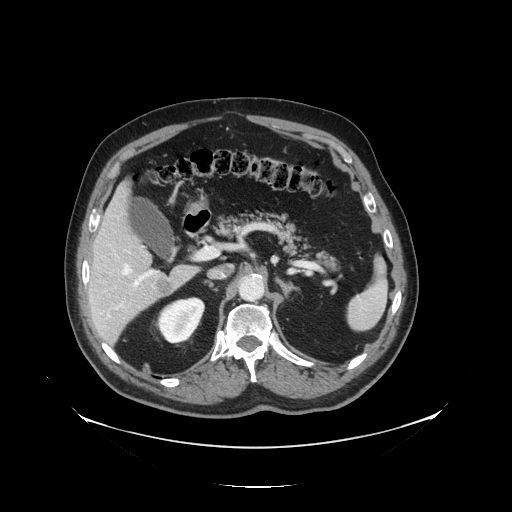 CT image.
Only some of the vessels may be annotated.
- liver tumor: 157:279:173:294
- hepatic vessel: 122:263:131:275, 127:251:129:252, 107:315:110:317, 117:304:122:308, 133:270:159:287